Slice 248/260. CT scan slice.
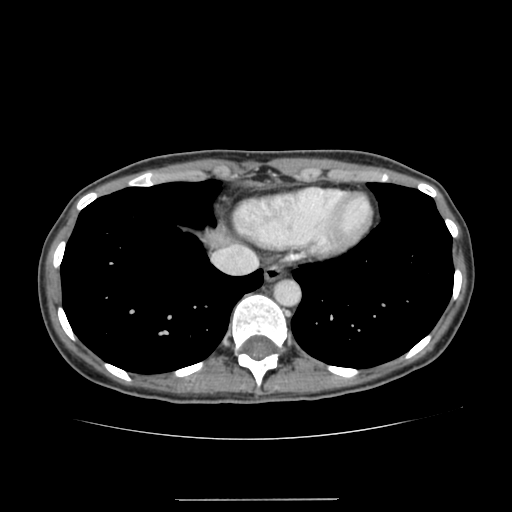

Annotated regions:
• liver: left=204, top=230, right=228, bottom=247